Image size 512x512. Field of view 398 mm wide, 2.00 mm slice spacing. CT scan slice.
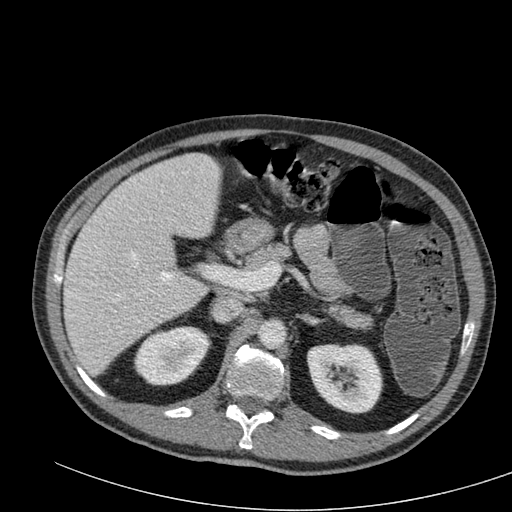
The liver is located at [62,153,219,376]. 2 kidney regions are located at [308,345,381,412], [135,327,207,384].